240x240 px; Brain
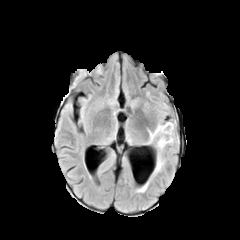
FLAIR MRI.
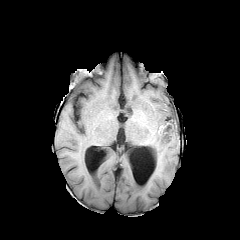
T1-weighted MRI of the same slice.
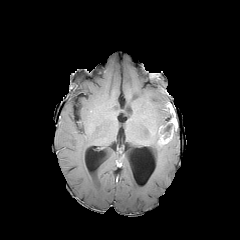
Same slice, post-contrast T1-weighted MRI.
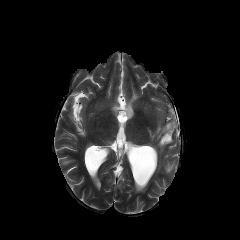
T2-weighted MRI of the same slice.
<segmentation>
  <non-enhancing_tumor_core>x1=165 y1=123 x2=171 y2=137</non-enhancing_tumor_core>
  <enhancing_tumor>x1=158 y1=117 x2=177 y2=143</enhancing_tumor>
  <edema>x1=146 y1=122 x2=168 y2=176, x1=136 y1=181 x2=148 y2=192</edema>
</segmentation>